Slice 51 of 155 | Head
FLAIR magnetic resonance.
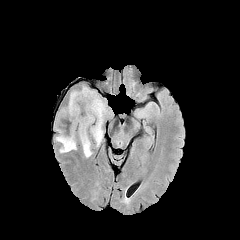
T1-weighted MR.
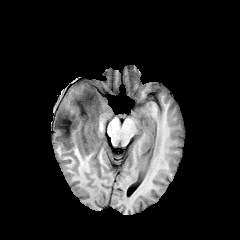
Post-contrast T1-weighted MR.
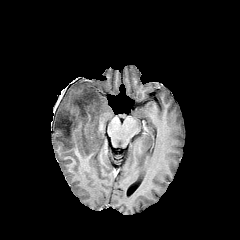
T2-weighted magnetic resonance.
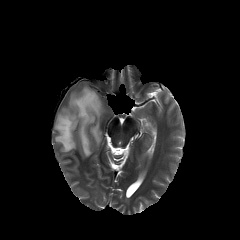
Non-enhancing tumor core at [57,89,99,137].
Edema at [55,86,106,157].